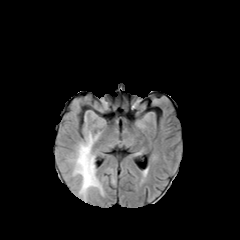
FLAIR MRI.
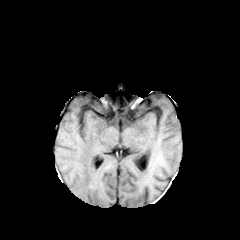
T1-weighted MR.
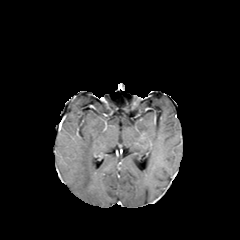
Post-contrast T1-weighted magnetic resonance of the same slice.
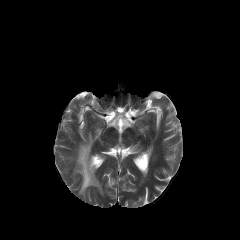
T2-weighted magnetic resonance.
Brain
The edema appears at (73,133,102,198).